Slice 94/155 | Field of view 240x240 mm
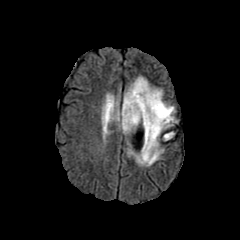
FLAIR magnetic resonance.
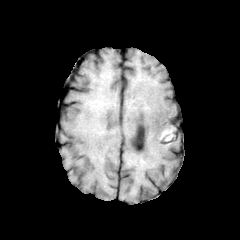
T1-weighted MR image.
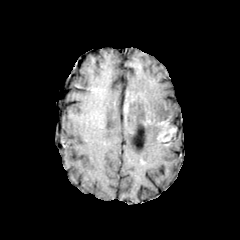
Post-contrast T1-weighted MRI of the same slice.
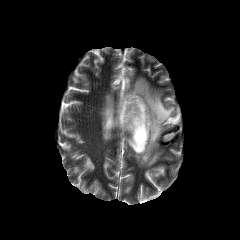
T2-weighted MRI.
The edema appears at (102, 76, 178, 166). 3 non-enhancing tumor core regions are bounded by (159, 129, 172, 140), (121, 93, 138, 124), (140, 112, 171, 142).